FLAIR MR image.
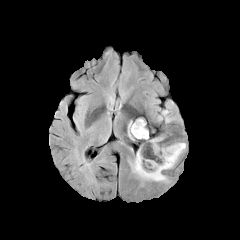
T1-weighted MR image.
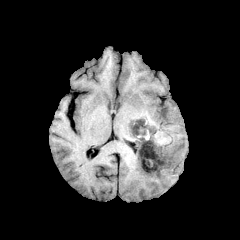
Post-contrast T1-weighted magnetic resonance.
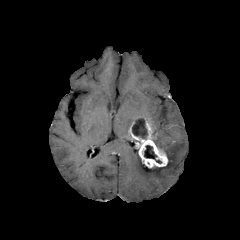
T2-weighted MRI.
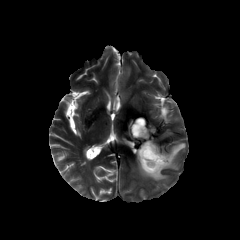
3 non-enhancing tumor core regions are located at {"x1": 132, "y1": 118, "x2": 148, "y2": 139}, {"x1": 144, "y1": 145, "x2": 162, "y2": 163}, {"x1": 142, "y1": 164, "x2": 162, "y2": 170}. The enhancing tumor is located at {"x1": 128, "y1": 121, "x2": 167, "y2": 167}. 2 edema regions appear at {"x1": 130, "y1": 142, "x2": 186, "y2": 181}, {"x1": 158, "y1": 105, "x2": 172, "y2": 122}.